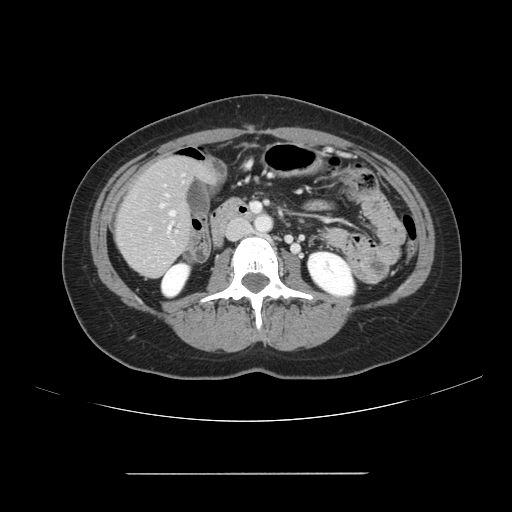
Computed tomography.

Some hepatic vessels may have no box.
Hepatic vessel: bounding box rect(168, 225, 170, 230); rect(161, 204, 163, 206); rect(170, 211, 174, 215).